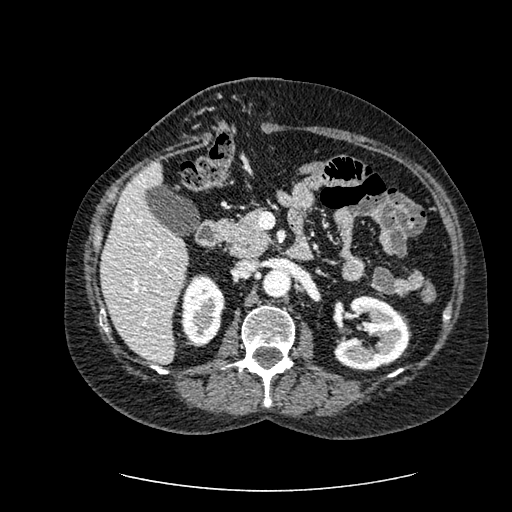

CT slice.
kidney:
  - (x1=334, y1=296, x2=408, y2=369)
  - (x1=182, y1=276, x2=223, y2=345)
liver:
  - (x1=100, y1=161, x2=186, y2=363)